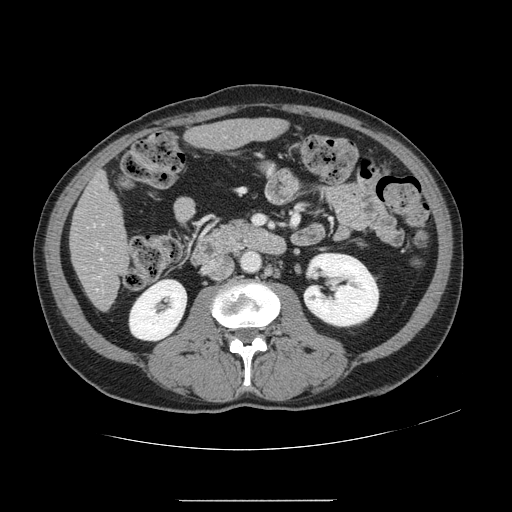
Liver, CT scan slice
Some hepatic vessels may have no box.
hepatic_vessel:
  - x1=101, y1=247, x2=103, y2=249
  - x1=96, y1=243, x2=97, y2=245
  - x1=95, y1=277, x2=99, y2=278
  - x1=93, y1=224, x2=94, y2=226